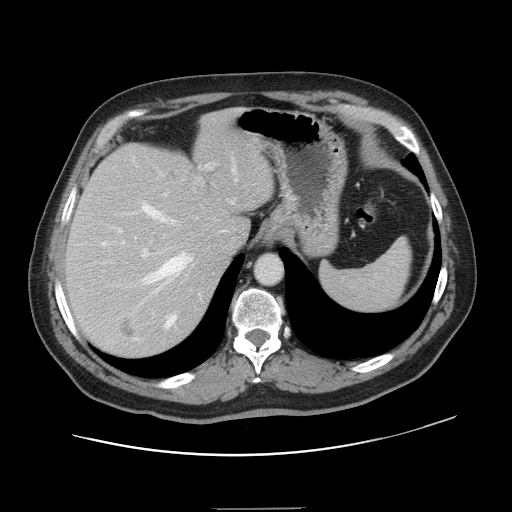 Abdomen | CT slice

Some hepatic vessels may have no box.
Annotated regions:
• liver tumor: x1=169, y1=171, x2=177, y2=180; x1=120, y1=322, x2=135, y2=336
• hepatic vessel: x1=121, y1=241, x2=124, y2=243; x1=208, y1=164, x2=211, y2=167; x1=118, y1=229, x2=121, y2=232; x1=235, y1=178, x2=236, y2=180; x1=232, y1=166, x2=235, y2=171; x1=141, y1=202, x2=174, y2=223; x1=166, y1=314, x2=176, y2=326; x1=143, y1=252, x2=191, y2=281; x1=153, y1=281, x2=168, y2=292; x1=143, y1=250, x2=148, y2=257; x1=101, y1=242, x2=107, y2=244; x1=134, y1=338, x2=136, y2=339